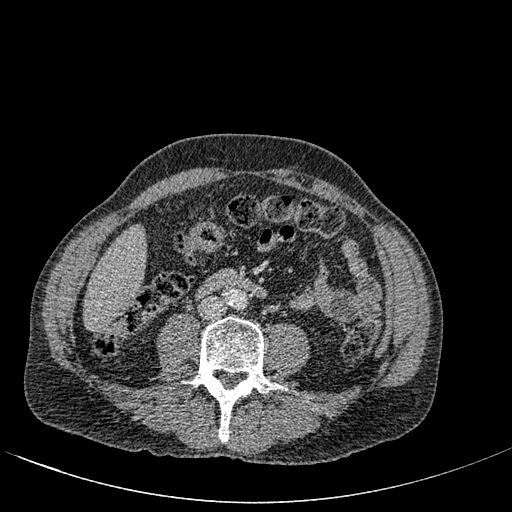

CT slice. Liver. The liver is bounded by [85,228,144,327].